FLAIR MR.
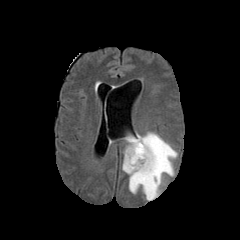
T1-weighted magnetic resonance.
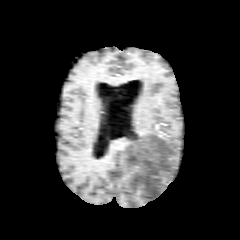
Post-contrast T1-weighted MR image.
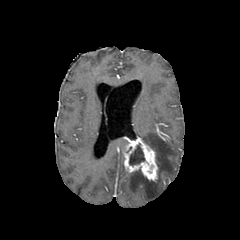
T2-weighted MR.
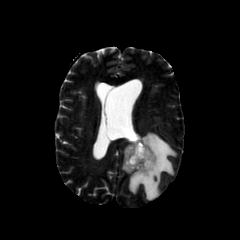
Brain
Non-enhancing tumor core: bounding box bbox=[129, 145, 144, 165].
Enhancing tumor: bounding box bbox=[124, 136, 158, 181].
Edema: bounding box bbox=[122, 131, 177, 200].